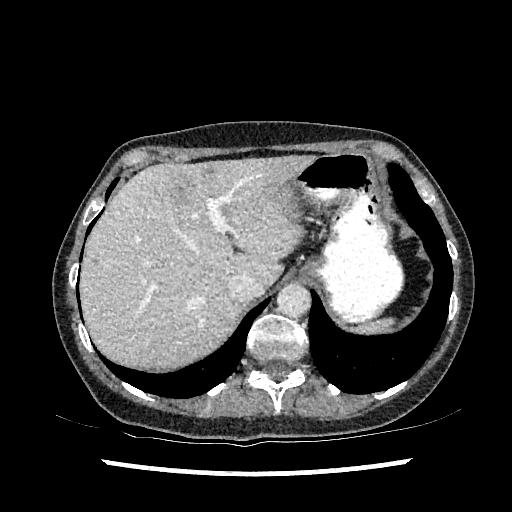
CT scan slice
* liver: region(80, 157, 314, 367)
* liver lesion: region(274, 187, 288, 208); region(205, 167, 216, 175); region(170, 175, 195, 204)